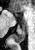

35x50 px; Medial temporal lobe; MR image
{
  "anterior_hippocampus": [
    "12,12,17,15"
  ],
  "posterior_hippocampus": [
    "11,30,25,42"
  ]
}